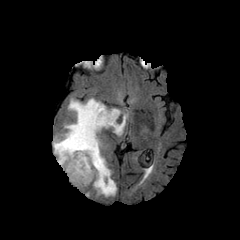
FLAIR MR.
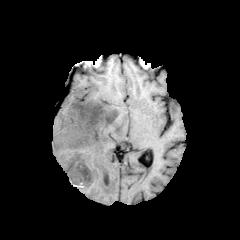
T1-weighted magnetic resonance of the same slice.
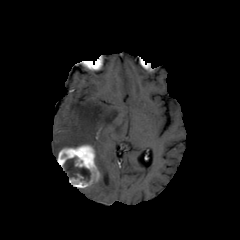
Post-contrast T1-weighted MRI of the same slice.
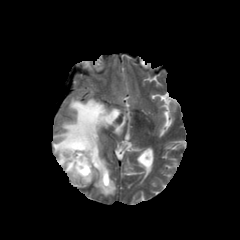
T2-weighted MR of the same slice.
non-enhancing_tumor_core:
  - rect(64, 158, 90, 180)
edema:
  - rect(52, 97, 129, 196)
enhancing_tumor:
  - rect(57, 144, 101, 188)